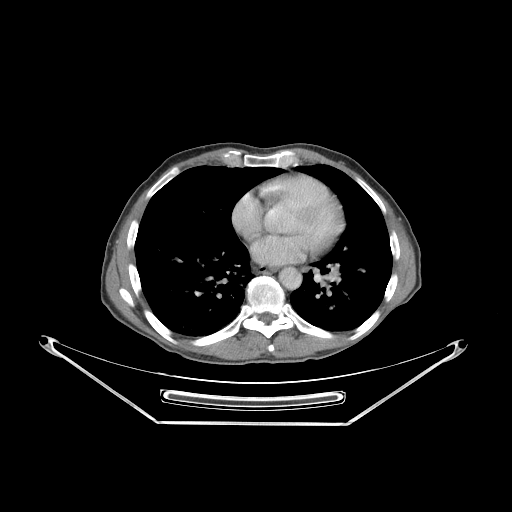

CT; 512x512 px
bone: bbox(127, 221, 137, 246); bbox(361, 183, 384, 211); bbox(351, 312, 378, 338); bbox(244, 151, 289, 166); bbox(193, 276, 331, 345); bbox(145, 309, 173, 341); bbox(390, 232, 399, 258); bbox(120, 289, 133, 305); bbox(129, 265, 140, 294); bbox(385, 275, 397, 300); bbox(147, 170, 174, 196) | lung: bbox(290, 165, 392, 331); bbox(135, 166, 281, 336)